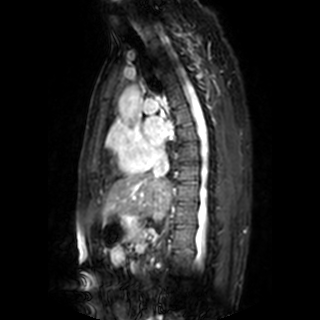
MR.

{
  "left_atrium": [
    "rect(143, 116, 173, 147)"
  ]
}